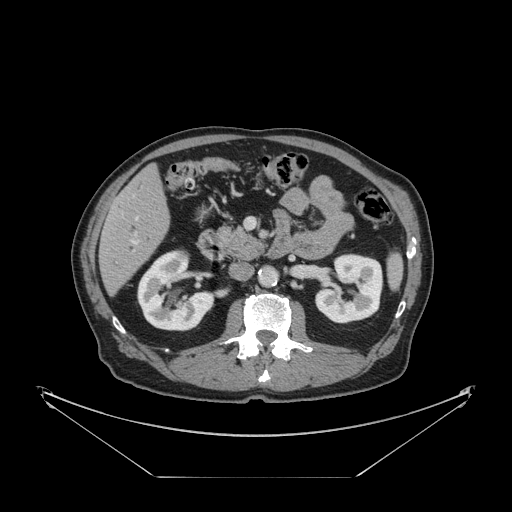 CT image. Liver.

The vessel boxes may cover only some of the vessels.
<segmentation>
  <hepatic_vessel>[132,233,138,243]</hepatic_vessel>
</segmentation>